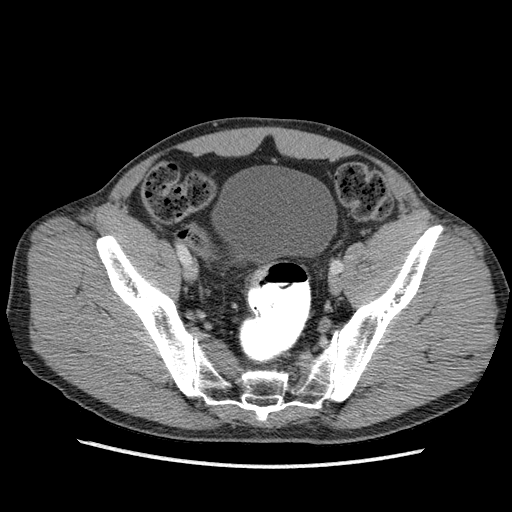 Pelvis, 512x512, Computed tomography

urinary_bladder:
  - box(212, 165, 337, 266)